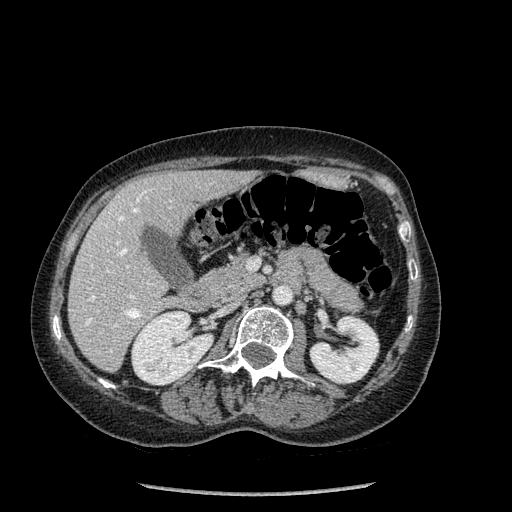 CT slice; 512x512
Liver: bounding box box=[68, 170, 257, 372].
Bone: bounding box box=[399, 223, 410, 241]; box=[408, 261, 417, 280]; box=[405, 316, 412, 331]; box=[98, 378, 115, 388]; box=[52, 315, 61, 339]; box=[198, 306, 305, 386].
Kidney: bounding box box=[310, 317, 378, 382]; box=[132, 311, 212, 384].